Slice 427 of 722; 512x512; CT scan slice

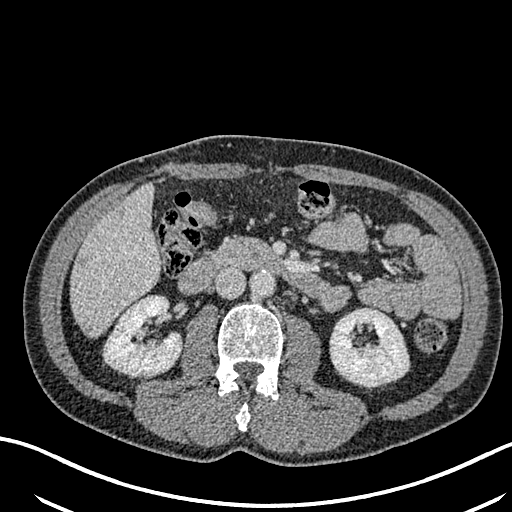
Liver lesion — (left=116, top=205, right=125, bottom=216), (left=77, top=319, right=94, bottom=335), (left=75, top=254, right=88, bottom=267).
Liver — (left=70, top=185, right=157, bottom=336).
Kidney — (left=105, top=296, right=181, bottom=375), (left=330, top=309, right=408, bottom=385).